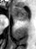
MRI; Hippocampus

anterior hippocampus: left=13, top=7, right=28, bottom=19 | posterior hippocampus: left=20, top=20, right=27, bottom=20